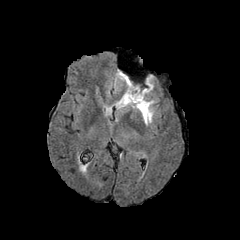
FLAIR MRI.
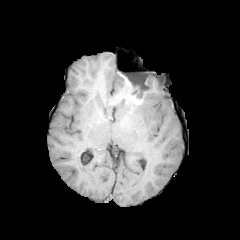
T1-weighted MRI.
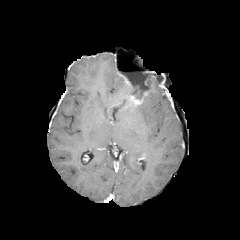
Post-contrast T1-weighted MR image.
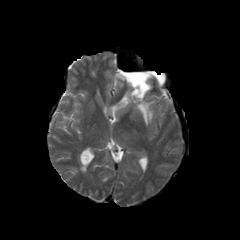
T2-weighted MR of the same slice.
Brain
Non-enhancing tumor core at bbox(130, 81, 147, 99).
Edema at bbox(104, 72, 134, 115); bbox(132, 76, 155, 125).
Enhancing tumor at bbox(128, 94, 142, 105).